FLAIR magnetic resonance.
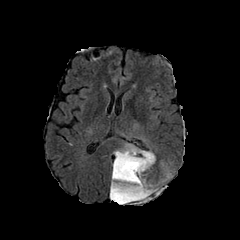
T1-weighted MRI.
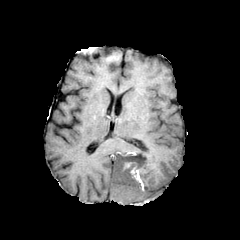
Post-contrast T1-weighted MR image.
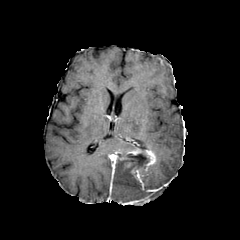
T2-weighted magnetic resonance.
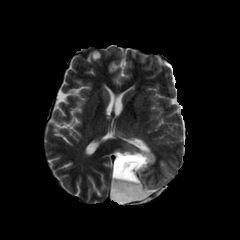
240x240, Head
Edema — 141,165,159,187; 114,143,137,154.
Enhancing tumor — 112,152,119,177; 145,151,155,167.
Non-enhancing tumor core — 111,150,158,202.